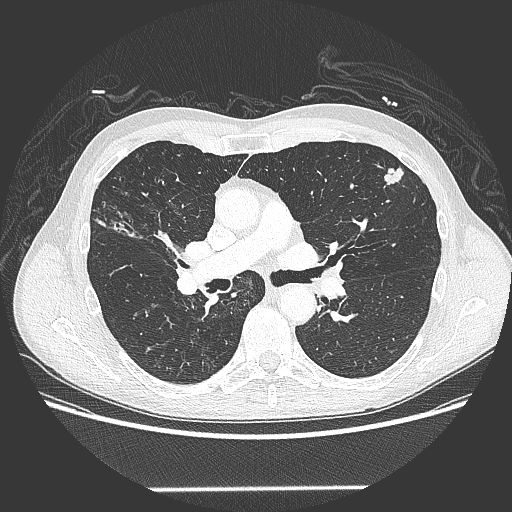

Thorax; Computed tomography

Annotated regions:
• lung tumor: [x1=383, y1=166, x2=403, y2=185]